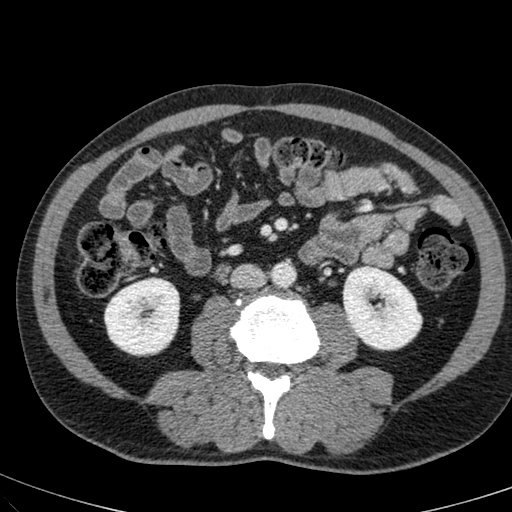 CT slice | 512x512 | Abdomen

kidney:
  - (105,279,177,353)
  - (344,268,420,348)